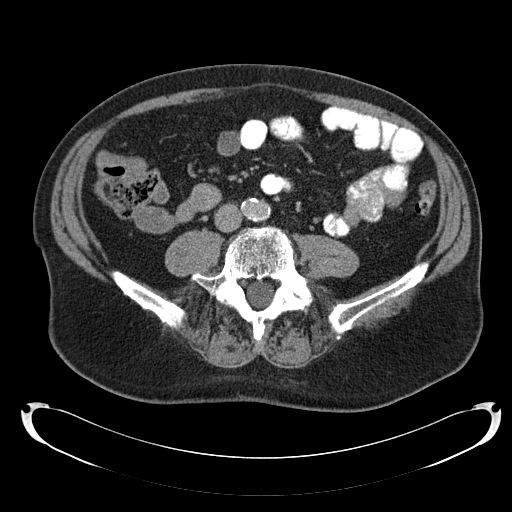
CT
colon_tumor:
  - left=96, top=151, right=146, bottom=180